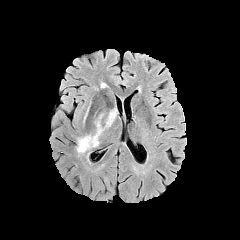
FLAIR MR image.
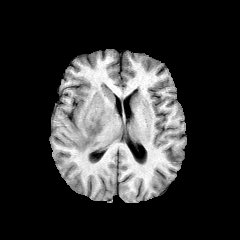
Same slice, T1-weighted MRI.
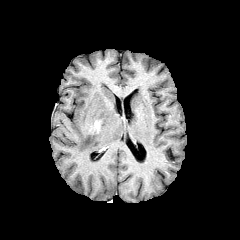
Same slice, post-contrast T1-weighted magnetic resonance.
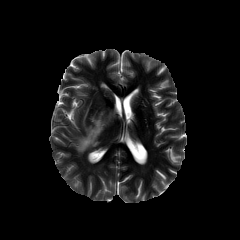
T2-weighted magnetic resonance of the same slice.
Brain.
<segmentation>
  <enhancing_tumor>(left=87, top=120, right=101, bottom=134)</enhancing_tumor>
  <edema>(left=76, top=107, right=118, bottom=154)</edema>
</segmentation>